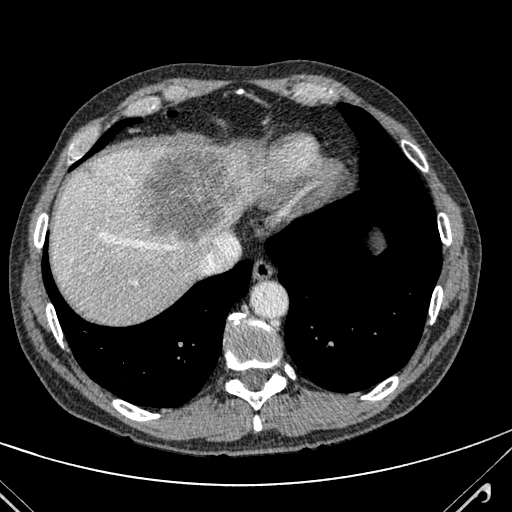 Computed tomography
Findings:
- hepatic lesion: <box>84,165,94,175</box>, <box>139,146,241,240</box>
- liver: <box>50,147,259,321</box>